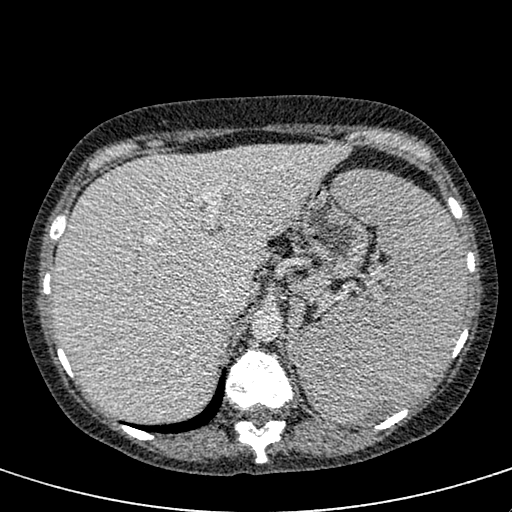
CT slice.
The liver is located at 53:145:352:420.